CT slice | Image size 512x512 | Slice index 676 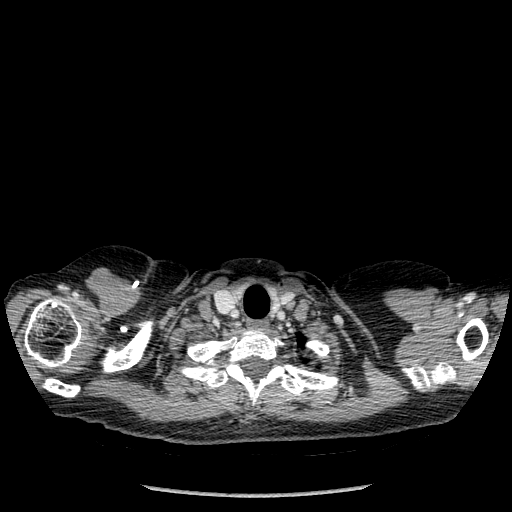
<segmentation>
  <lung>(left=244, top=286, right=269, bottom=318), (left=297, top=335, right=305, bottom=346)</lung>
  <bone>(left=101, top=321, right=153, bottom=372), (left=402, top=362, right=457, bottom=390), (left=24, top=298, right=83, bottom=368), (left=456, top=318, right=488, bottom=366), (left=179, top=328, right=338, bottom=405), (left=306, top=340, right=329, bottom=357), (left=42, top=378, right=79, bottom=397)</bone>
</segmentation>